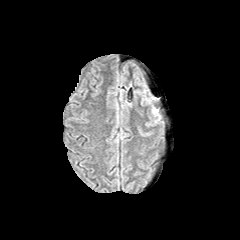
FLAIR MR.
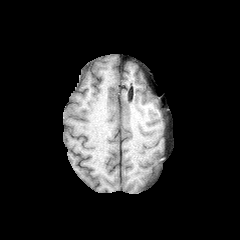
Same slice, T1-weighted MR image.
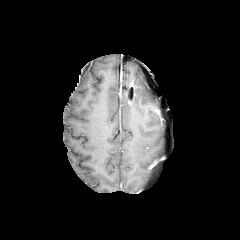
Post-contrast T1-weighted magnetic resonance.
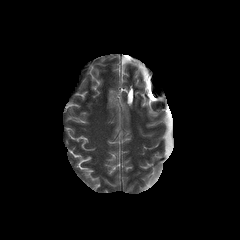
T2-weighted MR image of the same slice.
The edema is bounded by (x1=137, y1=91, x2=151, y2=104).